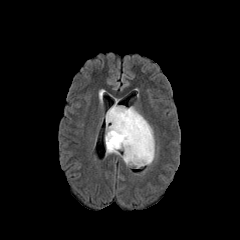
FLAIR MR.
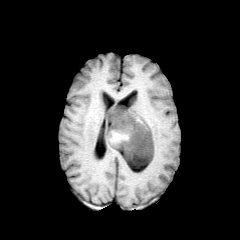
T1-weighted MRI.
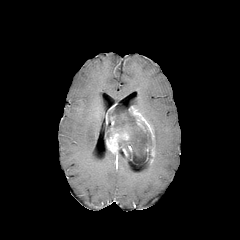
Post-contrast T1-weighted MR image.
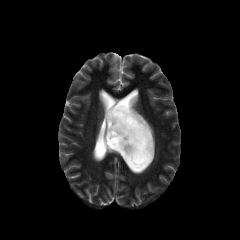
T2-weighted magnetic resonance of the same slice.
Head
Edema: (118, 151, 134, 167).
Enhancing tumor: (106, 103, 116, 124), (106, 116, 131, 156), (129, 106, 155, 162).
Non-enhancing tumor core: (105, 105, 152, 168).